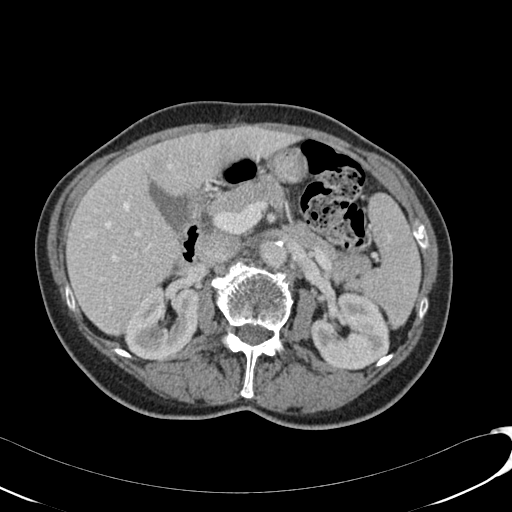

Liver, CT
Findings:
• liver: left=67, top=127, right=302, bottom=333
• liver lesion: left=152, top=161, right=165, bottom=172; left=216, top=146, right=244, bottom=165
• kidney: left=125, top=287, right=199, bottom=360; left=311, top=293, right=388, bottom=368